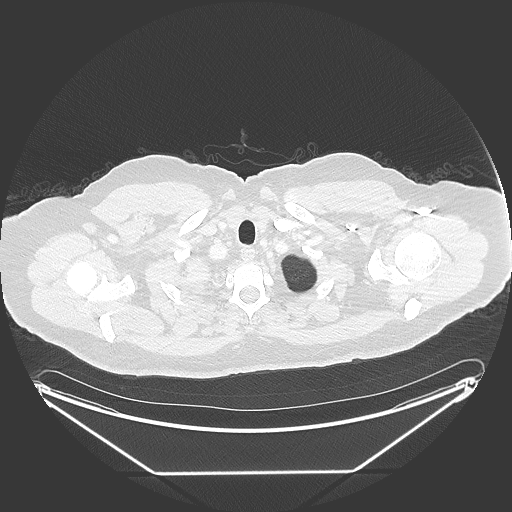 CT
Annotated regions:
* lung tumor: (left=181, top=258, right=211, bottom=282)